CT image | 512x512 | Slice 29/117
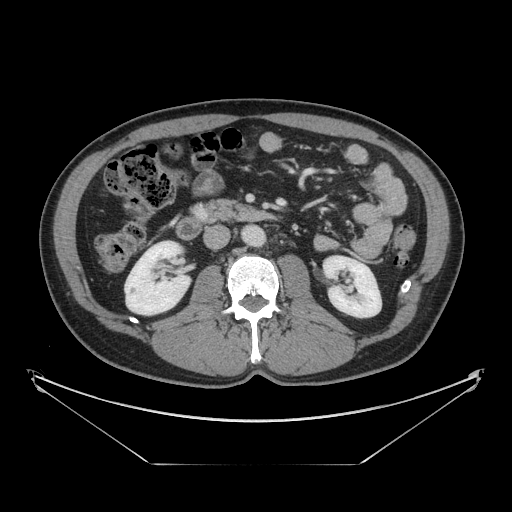 Pancreatic tumor: bbox(190, 203, 207, 221).
Pancreas: bbox(190, 199, 235, 223).